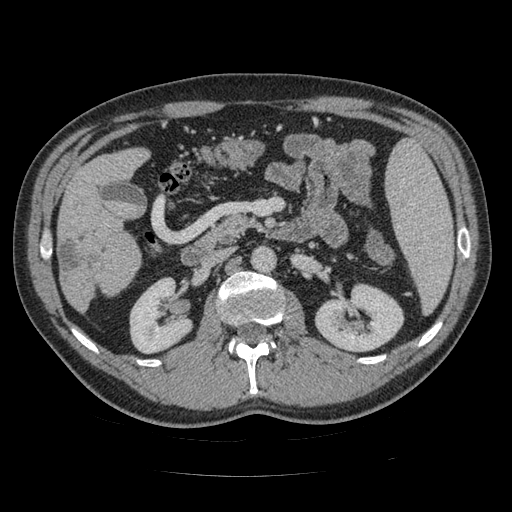
CT image

<segmentation>
  <pancreas>(200,214,255,246)</pancreas>
</segmentation>